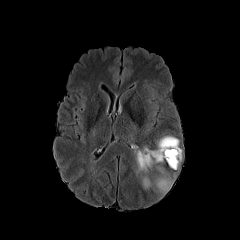
FLAIR MR.
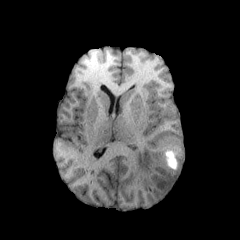
Same slice, T1-weighted MR image.
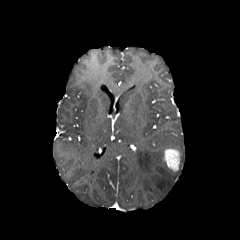
Post-contrast T1-weighted magnetic resonance.
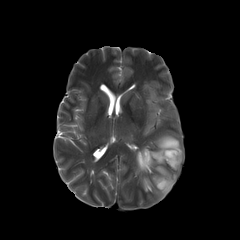
T2-weighted MR of the same slice.
The enhancing tumor is located at [x1=162, y1=147, x2=180, y2=172]. 2 edema regions are bounded by [x1=142, y1=175, x2=172, y2=195], [x1=135, y1=135, x2=179, y2=174].